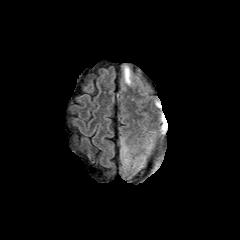
FLAIR MRI.
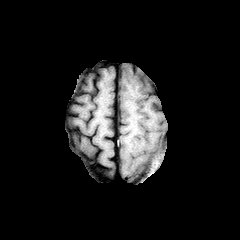
T1-weighted MRI.
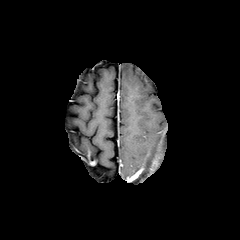
Same slice, post-contrast T1-weighted MR.
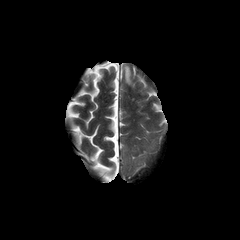
T2-weighted magnetic resonance of the same slice.
Head; 240x240
edema:
  - {"x1": 122, "y1": 64, "x2": 138, "y2": 84}